Computed tomography; Abdomen
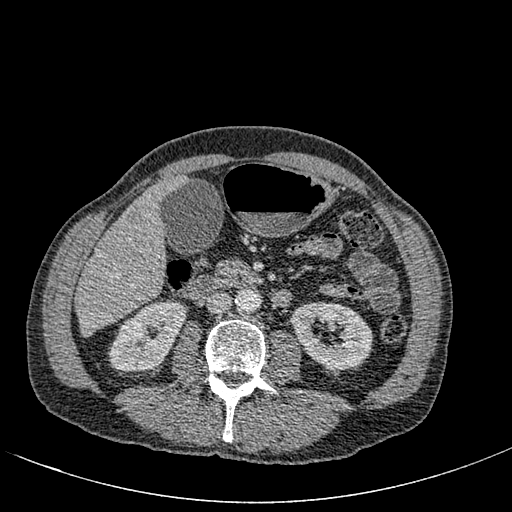
Annotated regions:
* kidney: rect(109, 301, 185, 371); rect(291, 299, 372, 371)
* liver: rect(75, 176, 186, 334)